Brain
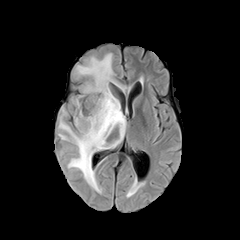
FLAIR magnetic resonance.
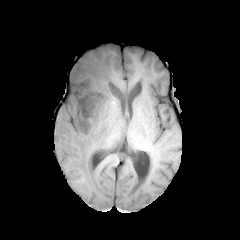
T1-weighted MR.
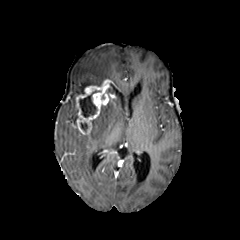
Post-contrast T1-weighted MR.
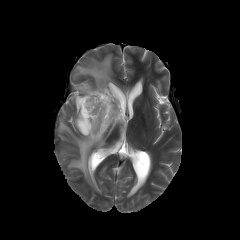
Same slice, T2-weighted MR image.
Enhancing tumor at <box>76,79,114,134</box>.
Edema at <box>76,53,119,86</box>, <box>58,97,126,191</box>.
Non-enhancing tumor core at <box>80,122,87,131</box>, <box>79,94,96,117</box>.